CT scan slice

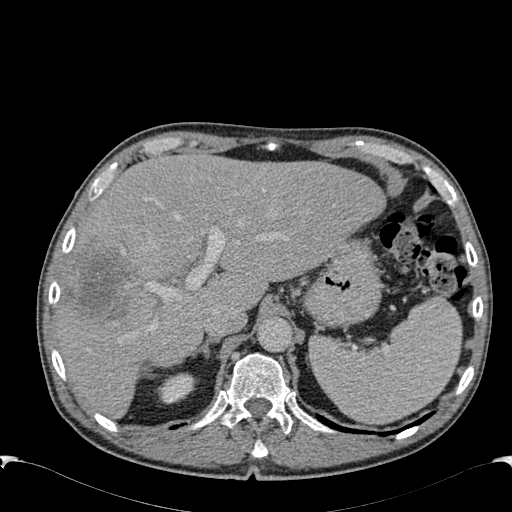

The kidney lies within x1=159, y1=374, x2=193, y2=402. The liver is at x1=54, y1=153, x2=385, y2=417. The hepatic lesion is at x1=64, y1=240, x2=133, y2=322.